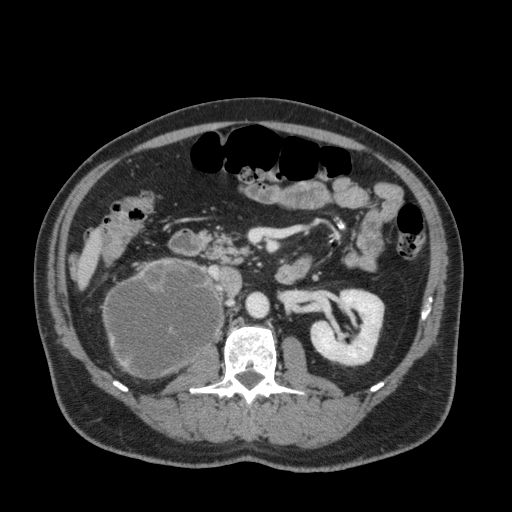

512x512 px. CT slice.
• kidney: box(311, 290, 383, 364)
• liver: box(79, 231, 100, 287)